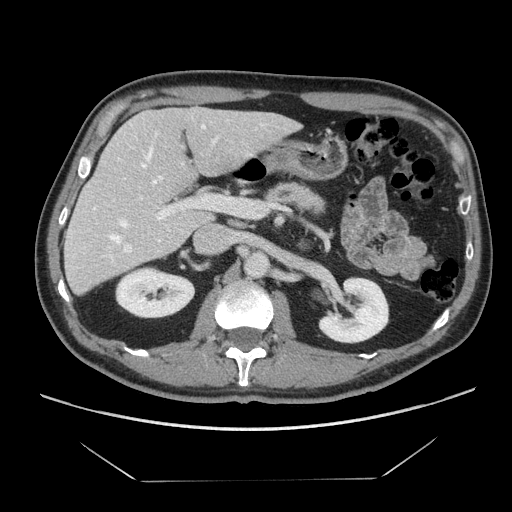

CT scan slice
The pancreas is bounded by 267, 183, 322, 211.